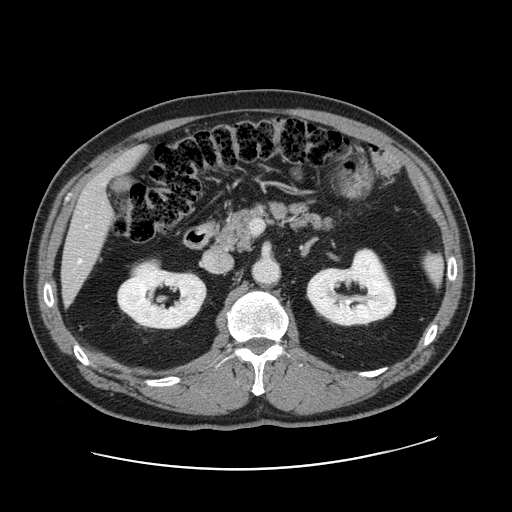

CT image, 512x512, Liver

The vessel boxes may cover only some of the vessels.
6 hepatic vessel regions are bounded by bbox=[100, 172, 108, 184]; bbox=[127, 148, 141, 154]; bbox=[67, 297, 68, 299]; bbox=[107, 205, 110, 212]; bbox=[78, 258, 81, 261]; bbox=[86, 224, 88, 226].